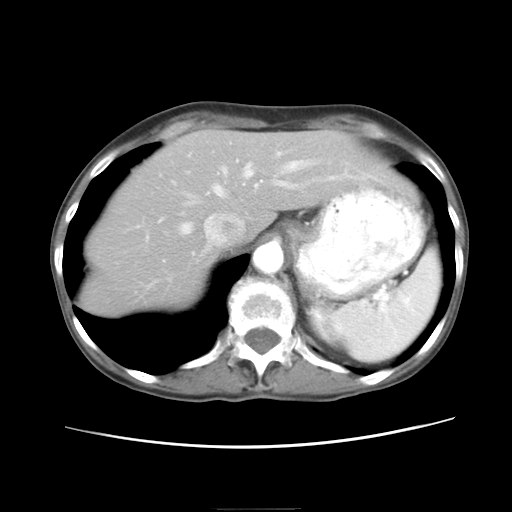

CT scan slice

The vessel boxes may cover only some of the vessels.
5 hepatic vessel regions are located at <box>277,152,279,154</box>, <box>244,164,251,175</box>, <box>214,186,221,194</box>, <box>181,223,189,232</box>, <box>254,184,256,186</box>.